Brain, Slice index 42
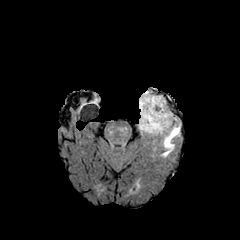
FLAIR MR.
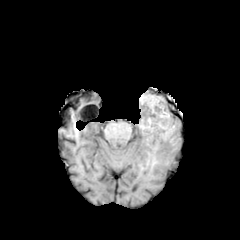
T1-weighted magnetic resonance.
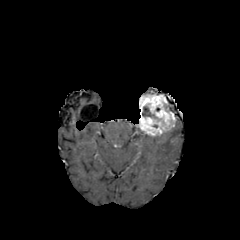
Post-contrast T1-weighted MR image.
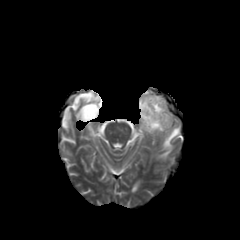
T2-weighted MR.
The edema is located at {"x1": 156, "y1": 122, "x2": 180, "y2": 158}. The non-enhancing tumor core is at {"x1": 142, "y1": 106, "x2": 155, "y2": 117}. The enhancing tumor is bounded by {"x1": 139, "y1": 92, "x2": 176, "y2": 134}.